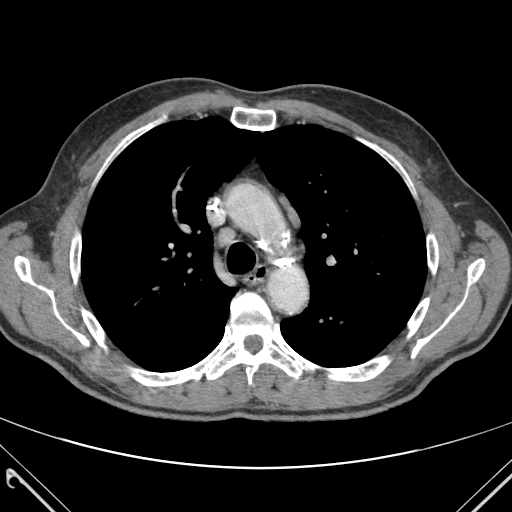

CT image

<segmentation>
  <lung>(x1=81, y1=117, x2=427, y2=371)</lung>
  <bone>(x1=70, y1=234, x2=81, y2=283), (x1=82, y1=309, x2=105, y2=348), (x1=99, y1=121, x2=156, y2=174), (x1=427, y1=235, x2=438, y2=273), (x1=360, y1=139, x2=409, y2=181), (x1=131, y1=293, x2=319, y2=385), (x1=327, y1=356, x2=389, y2=381), (x1=411, y1=259, x2=484, y2=357), (x1=14, y1=256, x2=88, y2=345), (x1=231, y1=107, x2=276, y2=130), (x1=408, y1=298, x2=429, y2=336)</bone>
</segmentation>